Image width 240 mm; Head
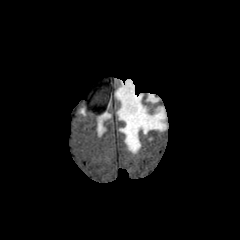
FLAIR magnetic resonance.
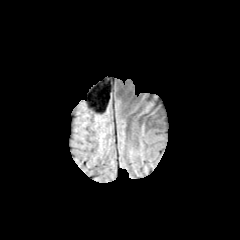
T1-weighted MR image.
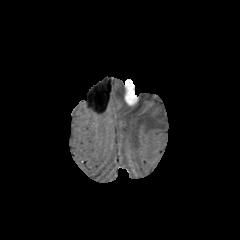
Same slice, post-contrast T1-weighted MR image.
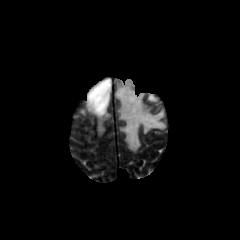
T2-weighted MR.
2 edema regions appear at bbox=[146, 94, 159, 103]; bbox=[115, 82, 166, 153]. The enhancing tumor appears at bbox=[124, 80, 137, 105].